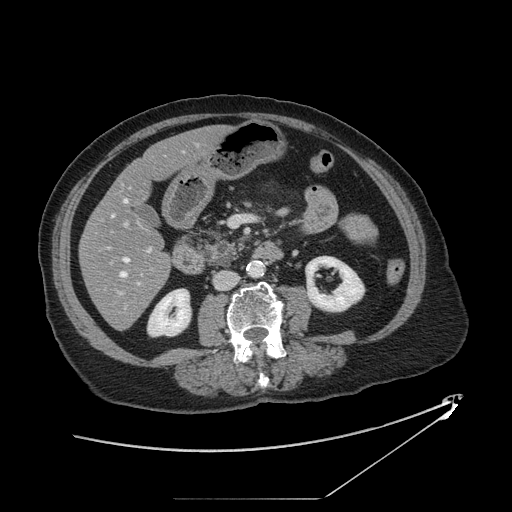

CT scan slice, Image size 512x512
The pancreas is bounded by 200 233 240 262. The pancreatic tumor lies within 204 242 233 266.